Field of view 440x440 mm | Slice 48 of 81 | 512x512 px | CT scan slice
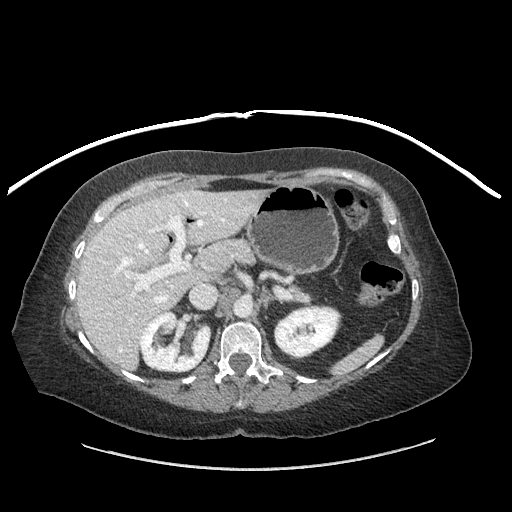 * pancreas: 289 285 303 298